CT image.

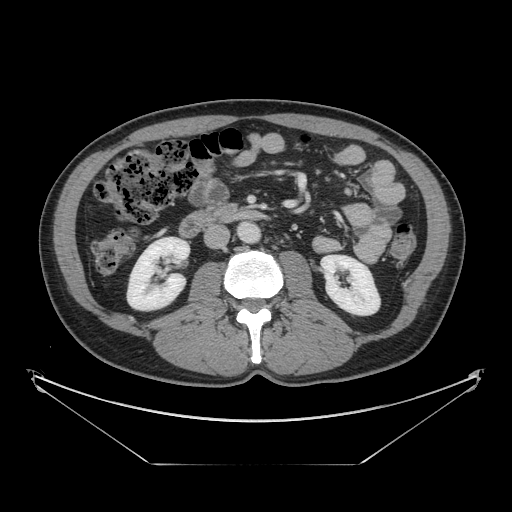
Findings:
* pancreas: region(194, 203, 235, 225)